FLAIR MR image.
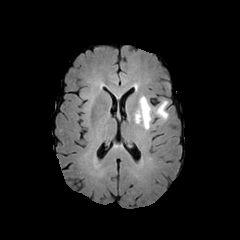
T1-weighted MRI.
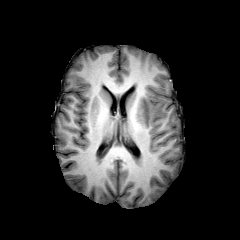
Post-contrast T1-weighted MR image.
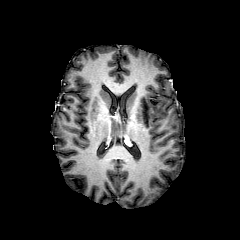
T2-weighted MRI.
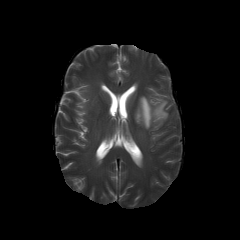
Brain | Image size 240x240
{
  "edema": [
    "<box>135,95,168,129</box>"
  ]
}